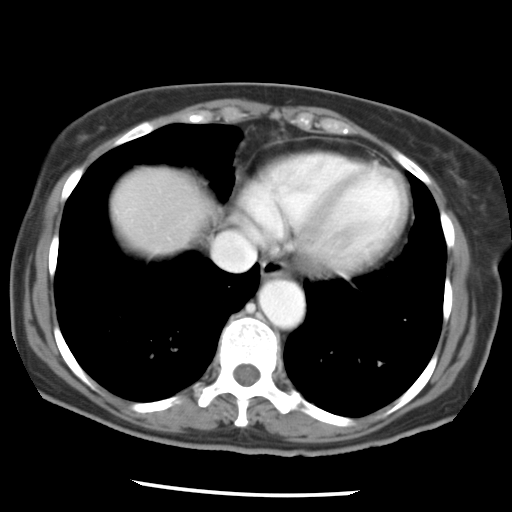
Liver. 512x512 px. CT image. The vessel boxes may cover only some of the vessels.
<segmentation>
  <hepatic_vessel>214, 232, 254, 269</hepatic_vessel>
</segmentation>